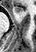
MRI. 36x52 px.

The anterior hippocampus appears at (left=14, top=6, right=23, bottom=14).